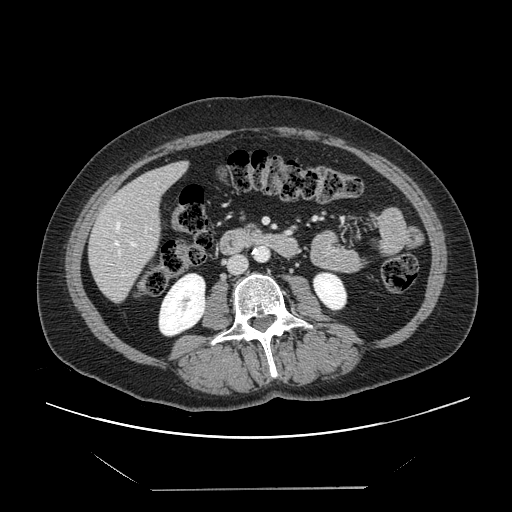
CT slice.
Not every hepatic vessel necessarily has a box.
hepatic_vessel:
  - bbox(128, 239, 136, 246)
  - bbox(114, 220, 120, 233)
  - bbox(113, 240, 120, 255)